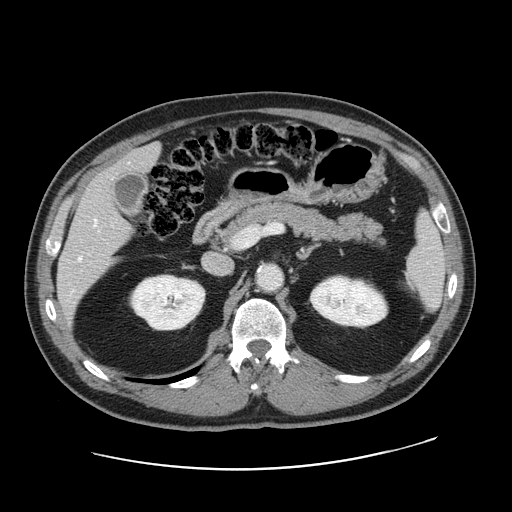
CT image. 512x512 px.
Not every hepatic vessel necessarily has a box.
5 hepatic vessel regions are bounded by region(152, 143, 159, 148); region(123, 221, 130, 229); region(93, 218, 96, 226); region(78, 257, 81, 260); region(71, 289, 73, 291).